Abdomen; CT; Slice 45 of 119

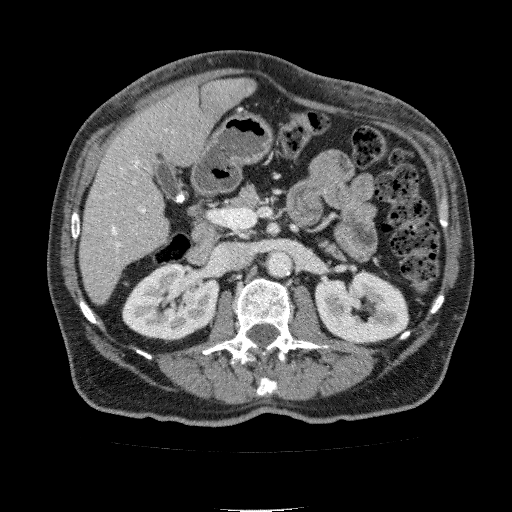
Annotated regions:
* liver: rect(81, 78, 257, 306)
* kidney: rect(316, 273, 407, 342); rect(123, 264, 218, 338)